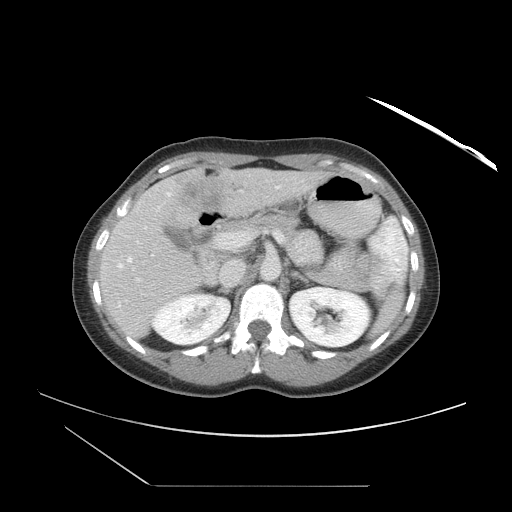

Abdomen; CT scan slice
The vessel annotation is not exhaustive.
The liver tumor lies within [x1=174, y1=172, x2=230, y2=212]. 10 hepatic vessel regions are bounded by [x1=127, y1=257, x2=131, y2=261], [x1=118, y1=264, x2=122, y2=267], [x1=167, y1=193, x2=170, y2=195], [x1=276, y1=186, x2=279, y2=188], [x1=136, y1=279, x2=140, y2=280], [x1=132, y1=267, x2=134, y2=269], [x1=219, y1=261, x2=243, y2=284], [x1=240, y1=190, x2=242, y2=192], [x1=145, y1=226, x2=146, y2=228], [x1=217, y1=232, x2=250, y2=248].